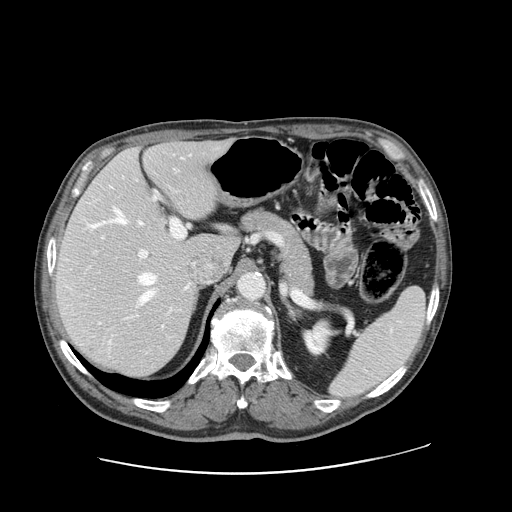

Image size 512x512. CT scan slice.
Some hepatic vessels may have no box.
hepatic_vessel:
  - (left=109, top=341, right=110, bottom=344)
  - (left=139, top=273, right=155, bottom=284)
  - (left=139, top=290, right=153, bottom=303)
  - (left=139, top=250, right=146, bottom=257)
  - (left=87, top=209, right=125, bottom=228)
  - (left=153, top=196, right=156, bottom=199)
  - (left=139, top=222, right=142, bottom=224)